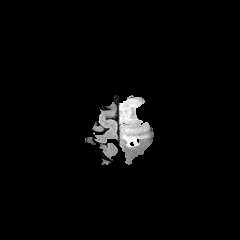
FLAIR MRI.
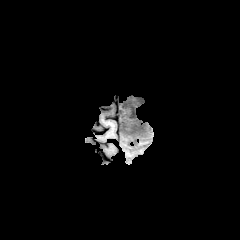
T1-weighted MRI.
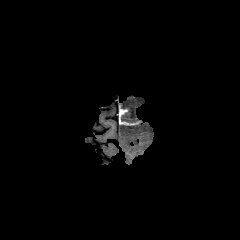
Post-contrast T1-weighted MR image.
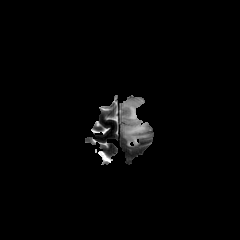
Same slice, T2-weighted magnetic resonance.
Enhancing tumor = (x1=124, y1=108, x2=144, y2=139).
Non-enhancing tumor core = (x1=122, y1=106, x2=127, y2=136).
Edema = (x1=120, y1=123, x2=126, y2=139), (x1=123, y1=98, x2=141, y2=120).